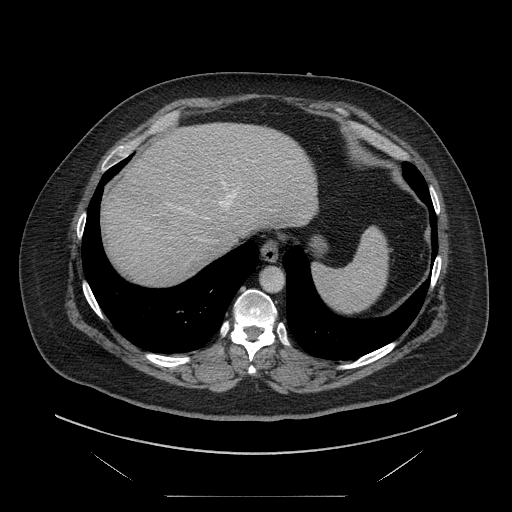

CT image

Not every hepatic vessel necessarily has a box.
2 hepatic vessel regions appear at x1=218 y1=179 x2=242 y2=213, x1=193 y1=236 x2=209 y2=241.